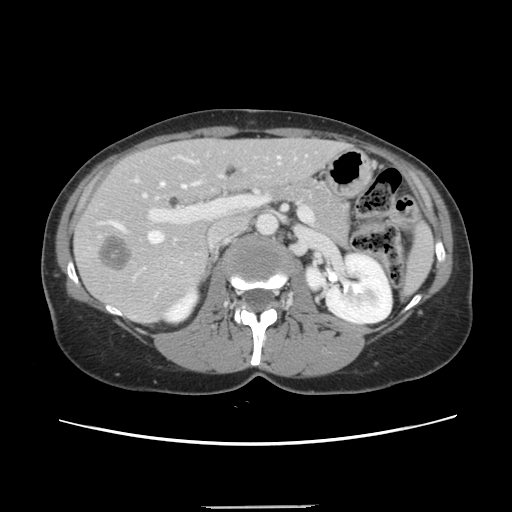
CT scan slice, Abdomen
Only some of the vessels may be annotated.
liver tumor: rect(99, 235, 132, 271) | hepatic vessel: rect(182, 185, 185, 186); rect(133, 178, 137, 181); rect(108, 221, 123, 229); rect(218, 175, 221, 176); rect(174, 156, 196, 162); rect(192, 181, 199, 184); rect(143, 194, 145, 196); rect(160, 182, 163, 185); rect(148, 231, 162, 242); rect(277, 156, 279, 159); rect(149, 209, 162, 221)